Brain. Slice 76 of 155.
FLAIR MR image.
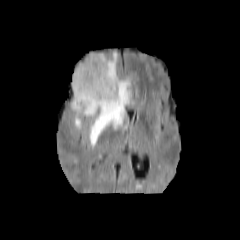
T1-weighted MR.
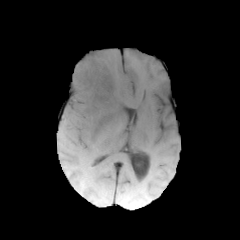
Post-contrast T1-weighted MR.
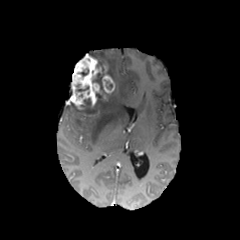
T2-weighted MR.
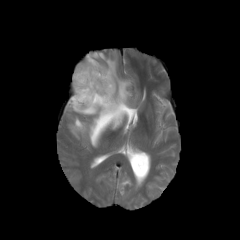
2 non-enhancing tumor core regions appear at x1=88 y1=51 x2=108 y2=71, x1=70 y1=72 x2=114 y2=114. The edema is at x1=74 y1=51 x2=134 y2=147. The enhancing tumor is at x1=68 y1=53 x2=115 y2=109.